Abdomen; CT; 512x512

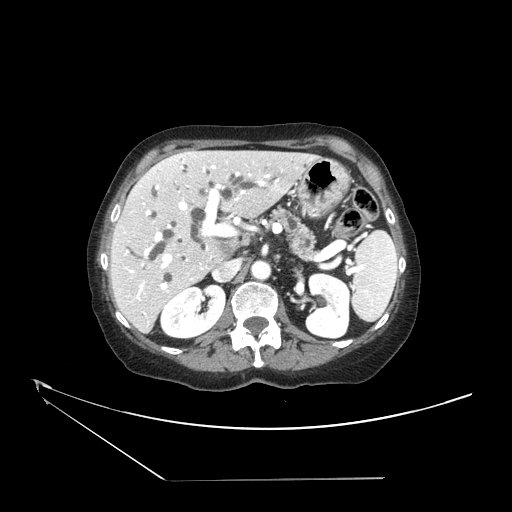 Segmented structures:
* pancreas: {"x1": 276, "y1": 209, "x2": 318, "y2": 259}